FLAIR MR.
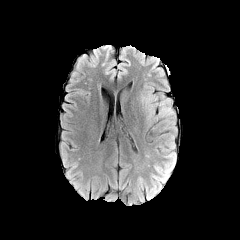
T1-weighted magnetic resonance.
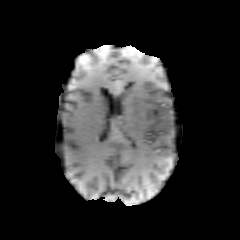
Post-contrast T1-weighted MR image.
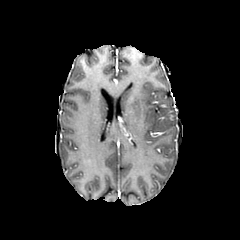
T2-weighted MR image.
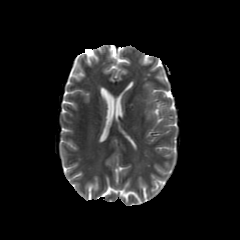
Brain, Image size 240x240
The edema appears at [142, 90, 177, 133].